Computed tomography. Slice index 20. 512x512 px. Abdomen. 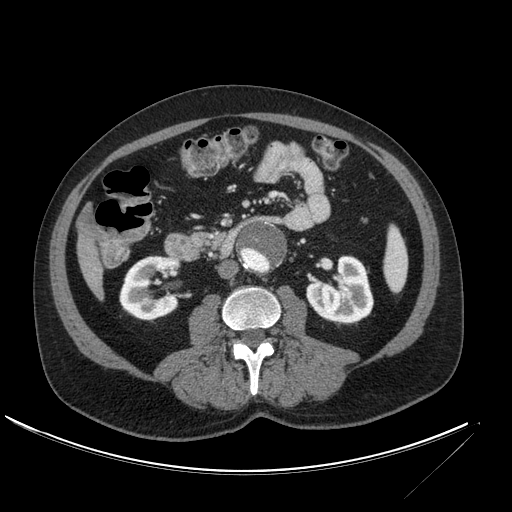 Annotated regions:
* hepatic lesion: bbox(77, 203, 95, 240)
* liver: bbox(77, 234, 104, 298)
* kidney: bbox(120, 257, 177, 319); bbox(307, 257, 372, 322)